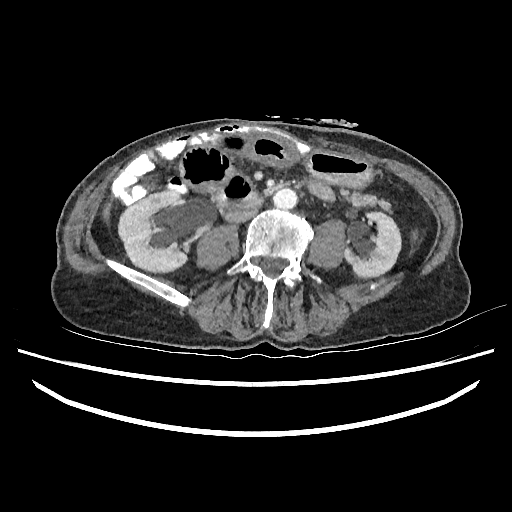

CT
Annotated regions:
• kidney: <box>119,190,186,271</box>, <box>345,212,400,276</box>
• liver: <box>103,206,109,219</box>